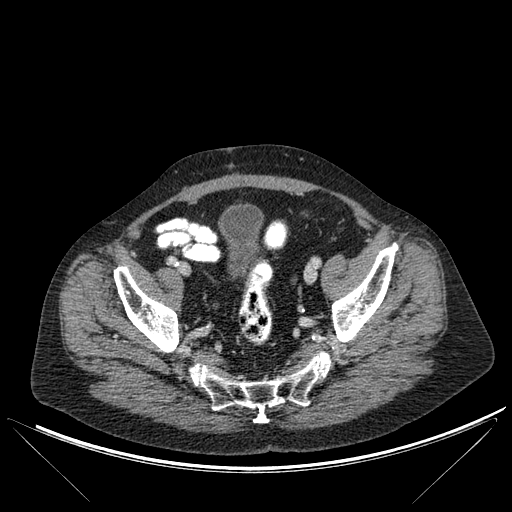 CT | Image size 512x512

3 bone regions are bounded by region(114, 266, 178, 352); region(189, 351, 330, 422); region(332, 243, 398, 342).